Image size 512x512; Abdomen; CT scan slice
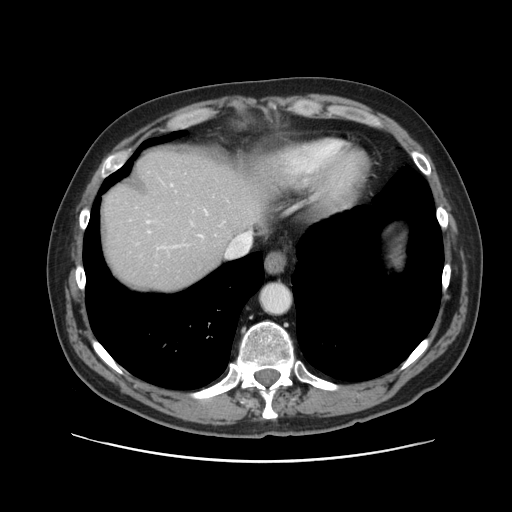 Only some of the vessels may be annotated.
Hepatic vessel at bbox(204, 210, 207, 214); bbox(170, 246, 177, 247); bbox(148, 231, 149, 232); bbox(146, 221, 150, 222); bbox(157, 247, 163, 248).